Hippocampus; MRI slice 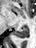

Segmented structures:
- posterior hippocampus: [x1=15, y1=26, x2=28, y2=37]